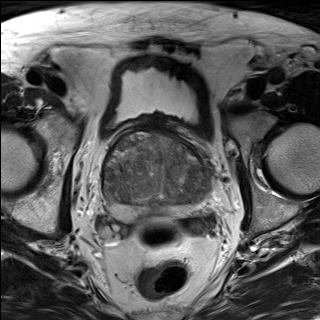
T2-weighted MR image.
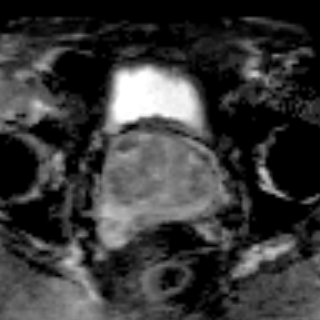
Same slice, ADC MR.
{"prostate_peripheral_zone": ["(x1=104, y1=189, x2=206, y2=221)"], "prostate_transition_zone": ["(x1=104, y1=132, x2=207, y2=204)"]}